Liver. Image size 512x512. CT slice.

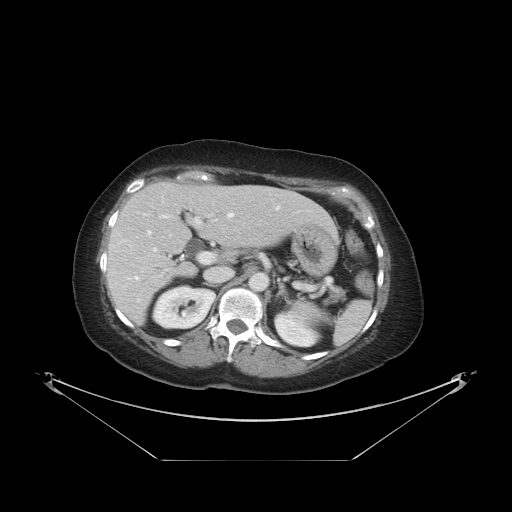
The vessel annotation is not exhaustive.
Hepatic vessel at (x1=136, y1=277, x2=138, y2=279), (x1=188, y1=214, x2=198, y2=222), (x1=199, y1=252, x2=215, y2=263), (x1=228, y1=213, x2=233, y2=217), (x1=277, y1=207, x2=279, y2=209), (x1=194, y1=224, x2=201, y2=226), (x1=178, y1=250, x2=184, y2=259), (x1=161, y1=215, x2=169, y2=217), (x1=210, y1=269, x2=232, y2=280), (x1=154, y1=248, x2=156, y2=250), (x1=148, y1=231, x2=151, y2=233).